CT; Slice 362 of 771; 512x512
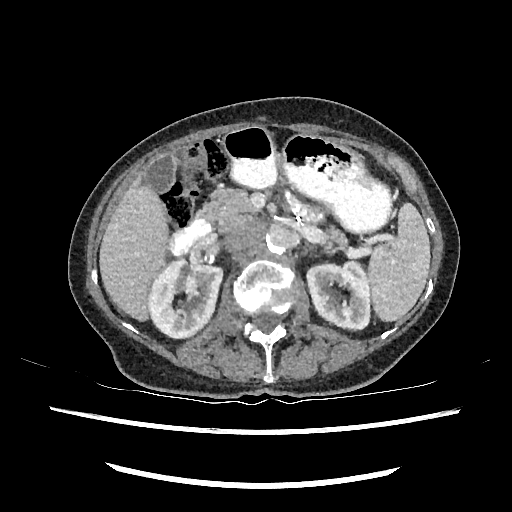

Kidney: bounding box <box>307,262,369,328</box>, <box>149,260,222,337</box>.
Liver: bounding box <box>100,176,168,319</box>.